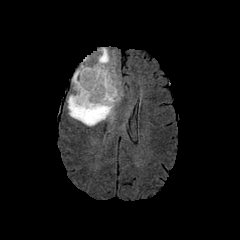
FLAIR MR image.
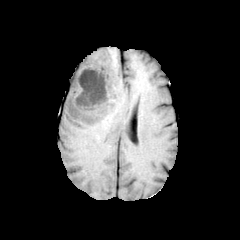
T1-weighted MR image of the same slice.
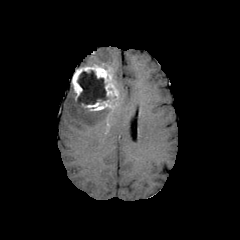
Same slice, post-contrast T1-weighted MR image.
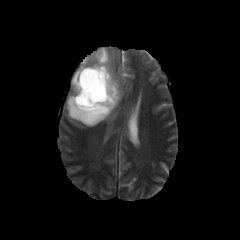
T2-weighted MR of the same slice.
Brain
Non-enhancing tumor core = 75 71 112 106.
Enhancing tumor = 81 99 113 110, 71 55 119 100.
Edema = 66 92 113 127, 95 47 120 106.